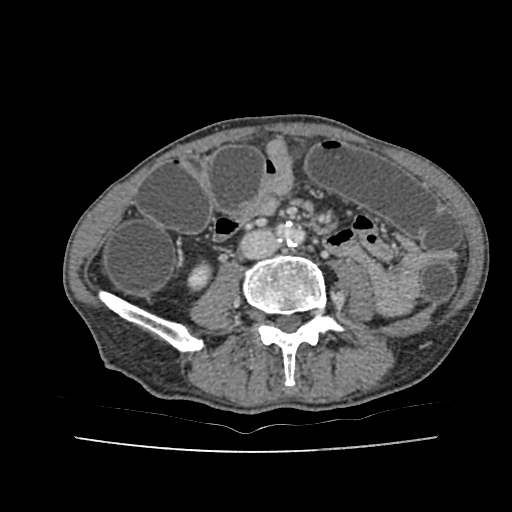

512x512 px. CT scan slice.

kidney: [190, 270, 205, 284]